Slice index 99. Head.
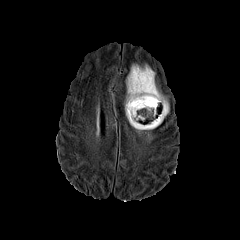
FLAIR magnetic resonance.
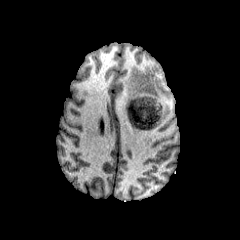
T1-weighted MR of the same slice.
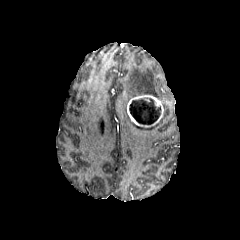
Same slice, post-contrast T1-weighted MRI.
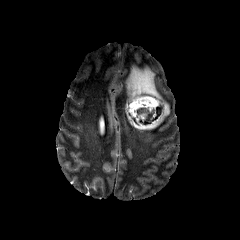
T2-weighted MRI of the same slice.
The edema appears at (x1=125, y1=65, x2=169, y2=131). The enhancing tumor lies within (x1=127, y1=95, x2=163, y2=126). The non-enhancing tumor core appears at (x1=129, y1=97, x2=161, y2=125).